512x512; Abdomen; Computed tomography; Slice 67/100 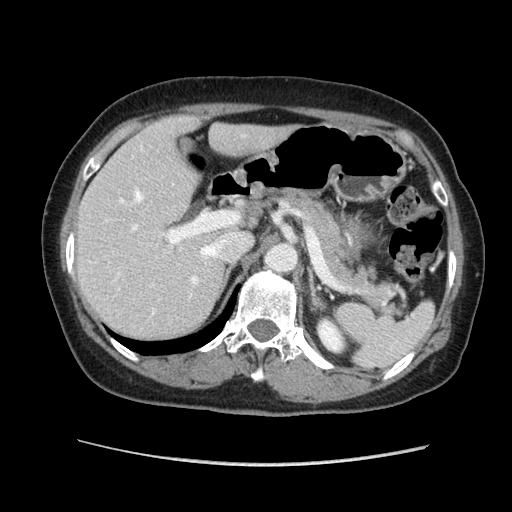 {
  "pancreas": [
    "[x1=256, y1=187, x2=408, y2=320]"
  ]
}